Field of view 411x411 mm; Abdomen; CT scan slice; 512x512
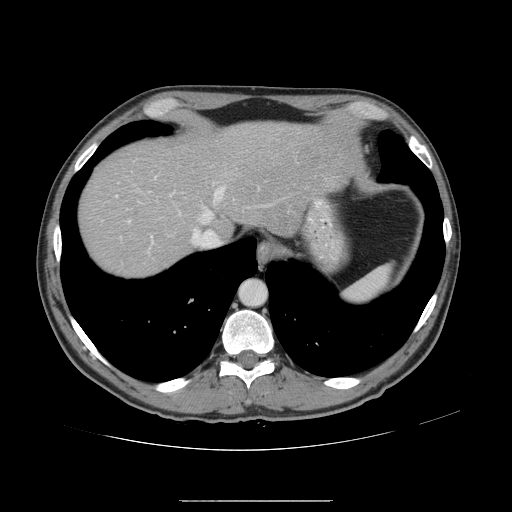
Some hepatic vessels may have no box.
<segmentation>
  <hepatic_vessel>(192,230,218,246), (150,234,152,239), (169,193,173,196), (199,207,211,223), (215,187,224,200), (128,220,130,222)</hepatic_vessel>
</segmentation>